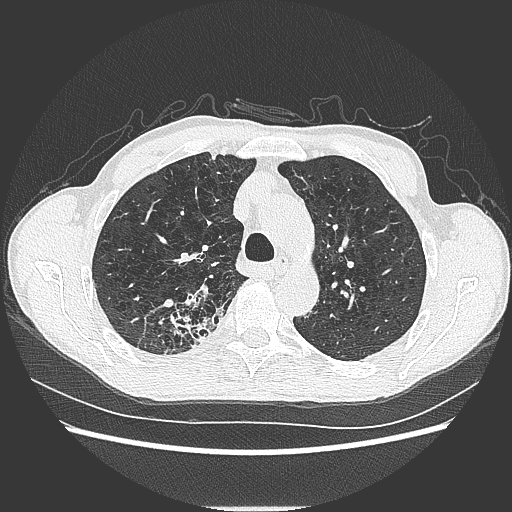
Lung, CT slice
The lung tumor lies within left=169, top=282, right=232, bottom=348.